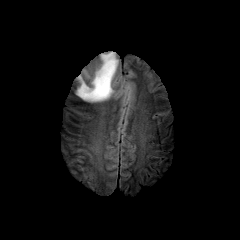
FLAIR MR.
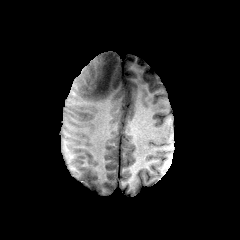
Same slice, T1-weighted MR.
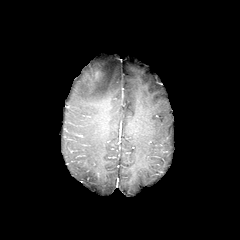
Post-contrast T1-weighted MR of the same slice.
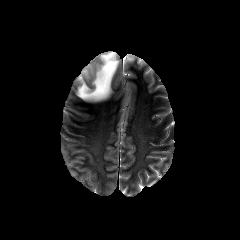
T2-weighted MR.
Brain
edema:
  - l=76, t=51, r=118, b=101